FLAIR MR image.
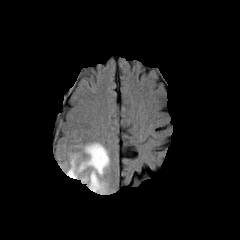
T1-weighted MR image.
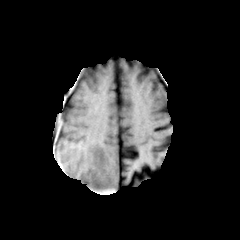
Post-contrast T1-weighted MR image.
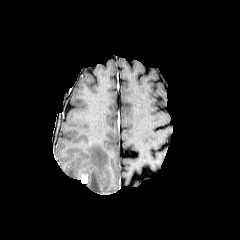
T2-weighted magnetic resonance.
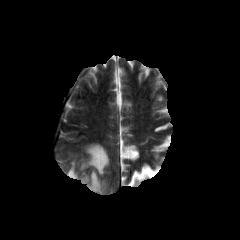
Brain, 240x240 px
Findings:
• enhancing tumor: 80 174 87 183
• edema: 67 143 110 191